Slice 83 of 155; 240x240 px; Head
FLAIR MRI.
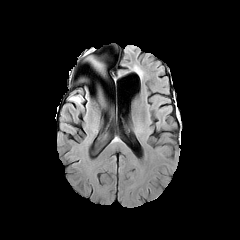
T1-weighted MR.
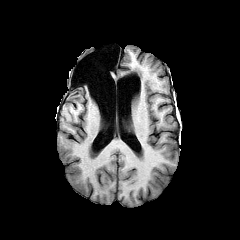
Post-contrast T1-weighted MR.
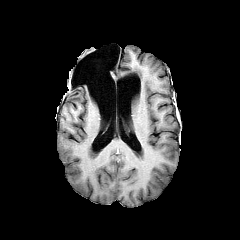
T2-weighted MR.
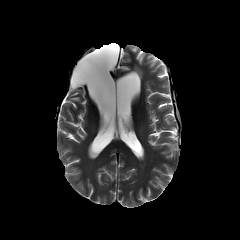
Findings:
* edema: box(70, 94, 83, 106)